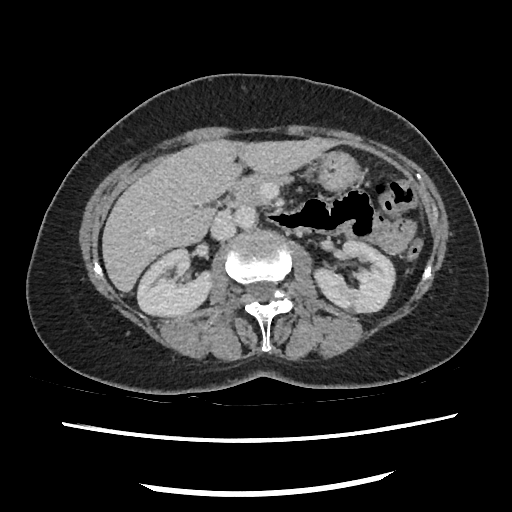

CT scan slice
<segmentation>
  <pancreas>rect(230, 173, 289, 205)</pancreas>
</segmentation>